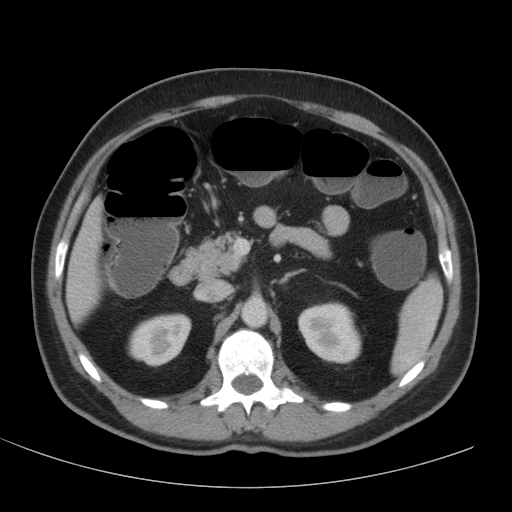 Computed tomography
{"liver": ["(67,198,100,319)"], "kidney": ["(130,314,190,365)", "(298,303,360,362)"]}